Brain, Image width 240 mm
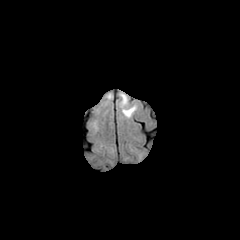
FLAIR MRI.
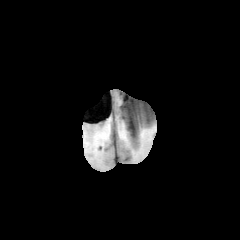
T1-weighted MR of the same slice.
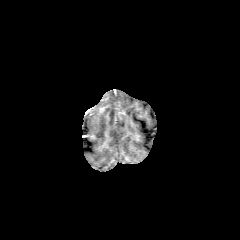
Same slice, post-contrast T1-weighted MR.
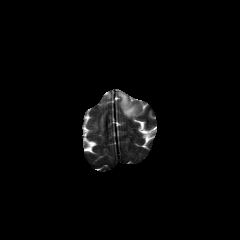
T2-weighted MR image.
edema: x1=119 y1=93 x2=138 y2=118